FLAIR MR.
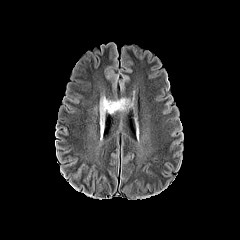
T1-weighted MR.
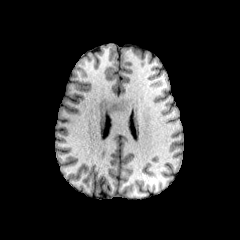
Post-contrast T1-weighted MRI.
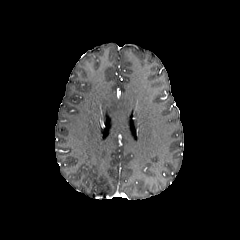
T2-weighted MR.
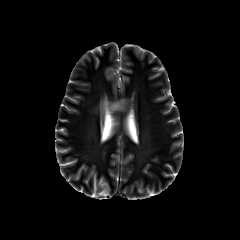
240x240 px
Edema: region(99, 96, 134, 140).